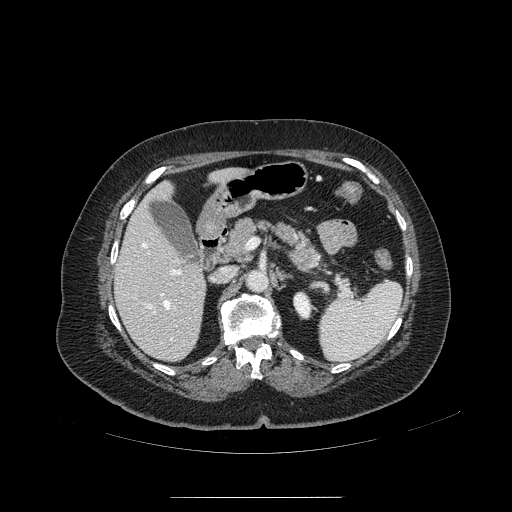 CT slice

<segmentation>
  <pancreatic_tumor>x1=292, y1=250, x2=312, y2=268</pancreatic_tumor>
  <pancreas>x1=224, y1=217, x2=324, y2=275</pancreas>
</segmentation>